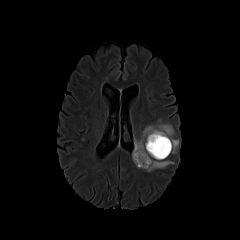
FLAIR MR image.
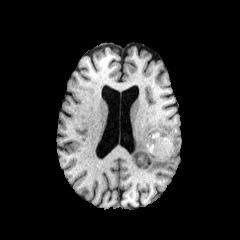
Same slice, T1-weighted MR.
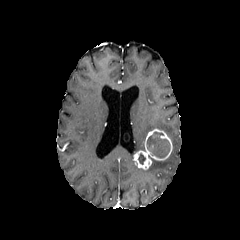
Same slice, post-contrast T1-weighted MR.
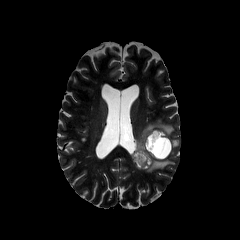
T2-weighted MR of the same slice.
Brain
Non-enhancing tumor core at x1=146, y1=134, x2=170, y2=157.
Enhancing tumor at x1=132, y1=129, x2=172, y2=169.
Edema at x1=144, y1=158, x2=174, y2=172; x1=134, y1=119, x2=178, y2=153.